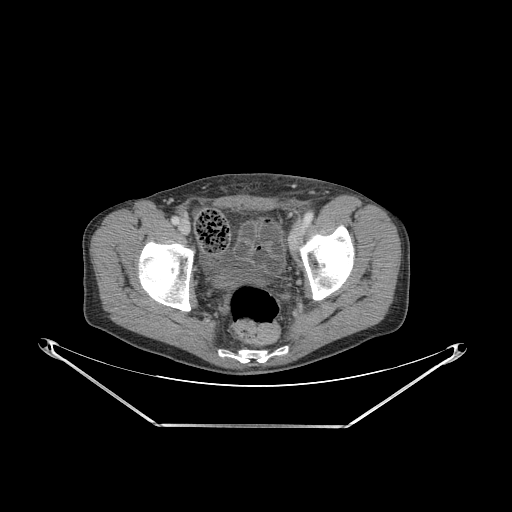 CT image
Bone at 219:346:287:362, 300:225:353:300, 138:241:193:311.